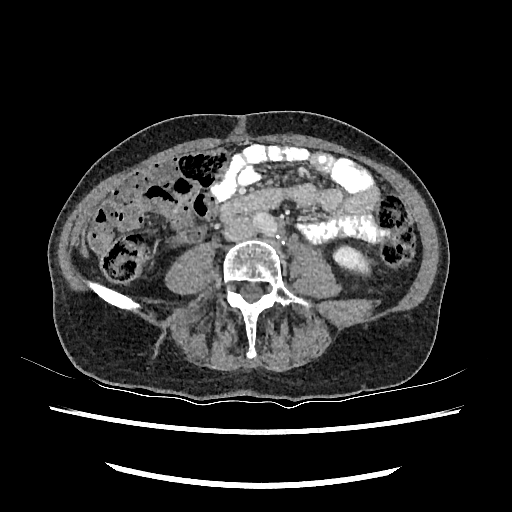
Abdomen, CT
{
  "kidney": [
    "335:248:363:267"
  ]
}